Field of view 240x240 mm. Slice index 45. 240x240 px.
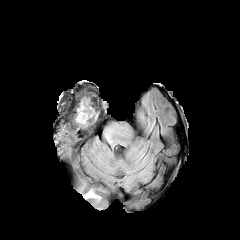
FLAIR magnetic resonance.
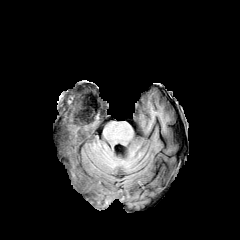
T1-weighted MR image.
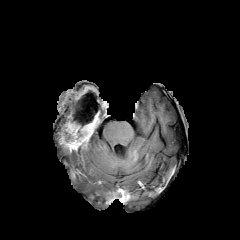
Post-contrast T1-weighted magnetic resonance.
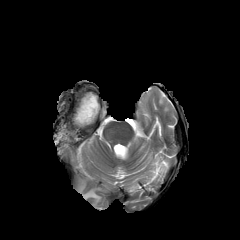
T2-weighted MRI.
2 edema regions are located at (x1=75, y1=101, x2=83, y2=125), (x1=79, y1=184, x2=101, y2=203). 2 non-enhancing tumor core regions are located at (x1=58, y1=123, x2=78, y2=136), (x1=64, y1=102, x2=98, y2=158). 2 enhancing tumor regions appear at (x1=65, y1=129, x2=77, y2=141), (x1=59, y1=133, x2=71, y2=151).